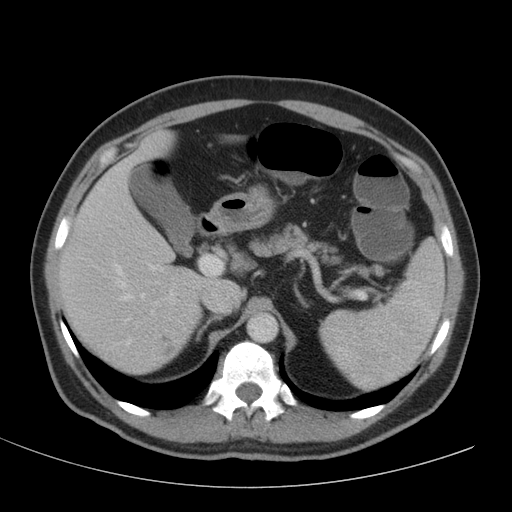

Abdomen; CT scan slice; Image size 512x512
The liver lesion is bounded by region(159, 336, 174, 356). The liver is located at region(57, 132, 244, 373).